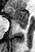

MRI slice

Anterior hippocampus — <box>7,7,27,21</box>.
Posterior hippocampus — <box>13,21,27,29</box>.